Slice 94 of 155.
FLAIR MRI.
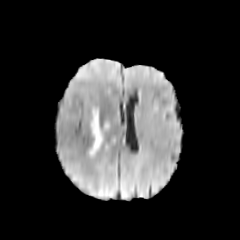
T1-weighted magnetic resonance.
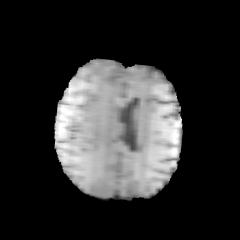
Post-contrast T1-weighted MR.
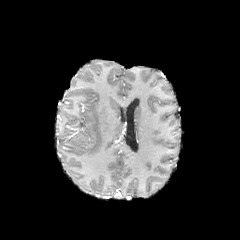
T2-weighted magnetic resonance.
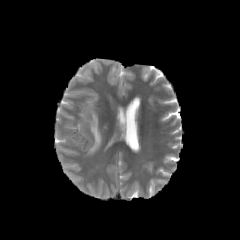
Edema = (x1=87, y1=110, x2=103, y2=157).